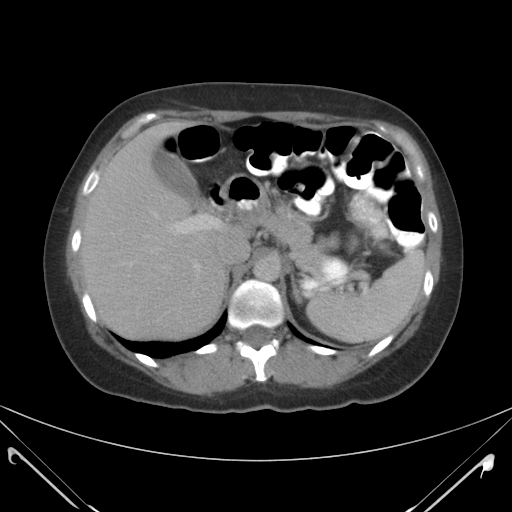

Computed tomography

Spleen: bounding box [308, 252, 424, 341].